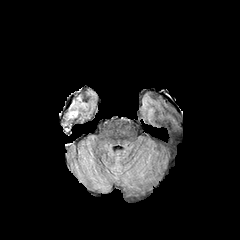
FLAIR MR image.
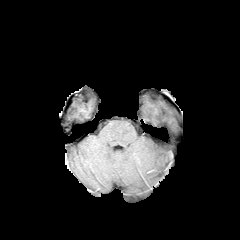
T1-weighted magnetic resonance of the same slice.
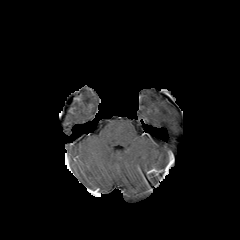
Post-contrast T1-weighted MR of the same slice.
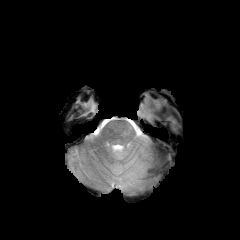
T2-weighted MR image.
Brain, 240x240
2 edema regions appear at (113, 155, 144, 187), (115, 149, 129, 160).